240x240 px | Field of view 240x240 mm | Slice index 114
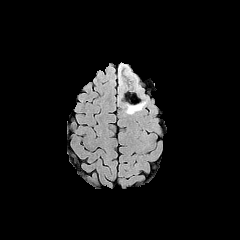
FLAIR MRI.
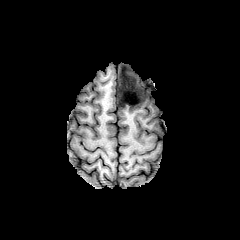
T1-weighted MRI.
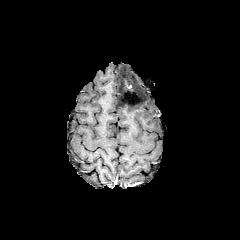
Same slice, post-contrast T1-weighted MR.
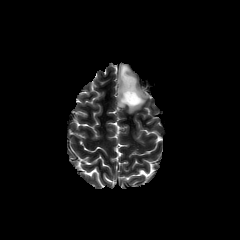
Same slice, T2-weighted MR image.
Edema: bounding box region(124, 92, 139, 103); region(117, 92, 147, 114); region(118, 66, 141, 89).
Non-enhancing tumor core: bounding box region(118, 75, 143, 108).